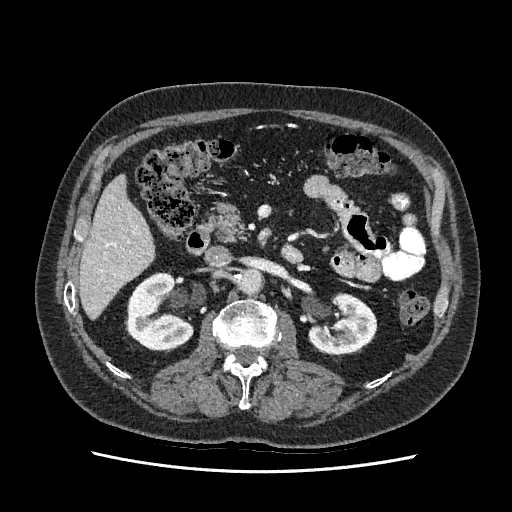

Abdomen | CT image
Liver: [80,175,154,318].
Kidney: [128,274,192,349], [309,295,376,353].